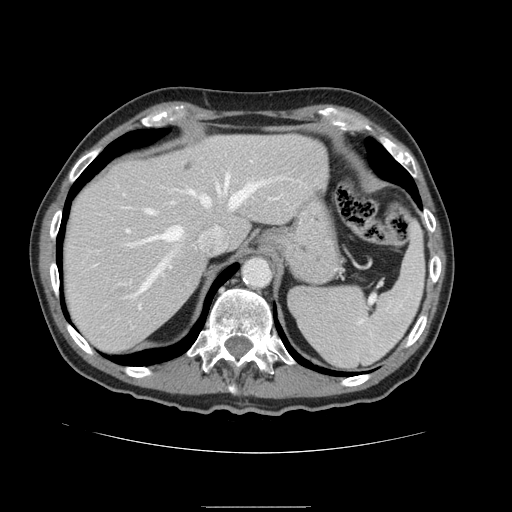

512x512 px | Abdomen | CT slice
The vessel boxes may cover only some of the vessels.
hepatic vessel: (146, 209, 154, 213), (205, 213, 206, 215), (217, 174, 229, 192), (142, 226, 182, 241), (127, 229, 129, 231), (129, 256, 170, 297), (185, 188, 210, 206), (229, 178, 275, 209), (199, 225, 227, 252), (171, 201, 173, 202), (128, 243, 131, 245)